FLAIR MRI.
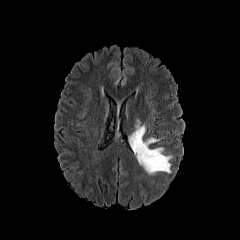
T1-weighted magnetic resonance.
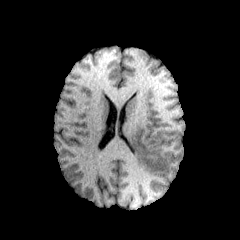
Post-contrast T1-weighted magnetic resonance.
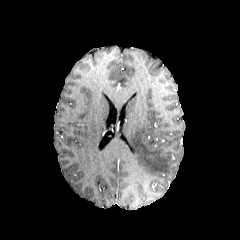
T2-weighted MR.
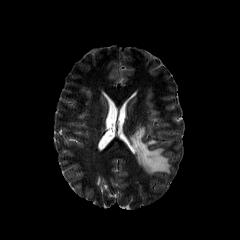
Head, Image size 240x240
Edema — (129,125,170,174).